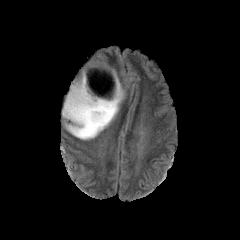
FLAIR MR image.
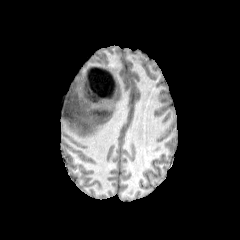
Same slice, T1-weighted MRI.
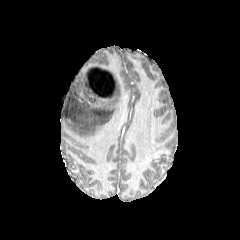
Post-contrast T1-weighted MR image.
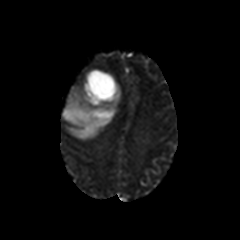
T2-weighted MR.
{"edema": ["(62, 74, 123, 140)"], "non-enhancing_tumor_core": ["(94, 110, 109, 117)"]}